Slice 124 of 155
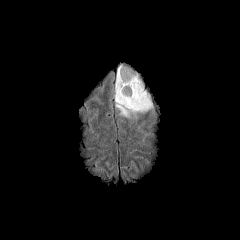
FLAIR MR image.
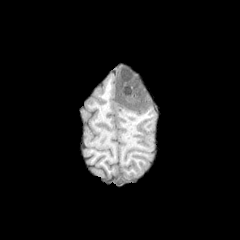
T1-weighted magnetic resonance.
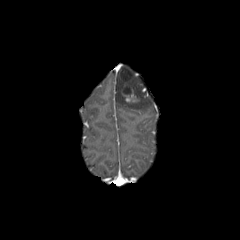
Post-contrast T1-weighted MRI of the same slice.
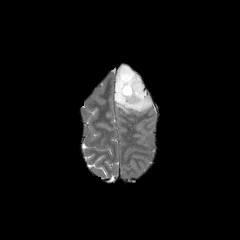
T2-weighted magnetic resonance of the same slice.
edema:
  - 116 75 152 115
non-enhancing_tumor_core:
  - 122 80 136 89
  - 119 66 134 82
enhancing_tumor:
  - 119 85 138 103